Computed tomography | Image size 512x512 | Slice index 44
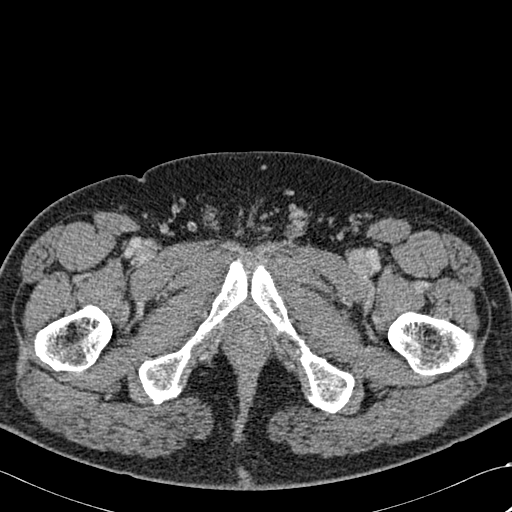

4 bone regions are located at <bbox>388, 312, 472, 375</bbox>, <bbox>139, 261, 247, 403</bbox>, <bbox>34, 305, 111, 371</bbox>, <bbox>251, 264, 354, 412</bbox>.